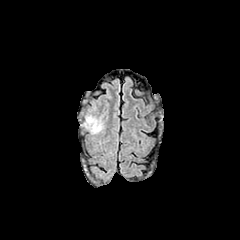
FLAIR magnetic resonance.
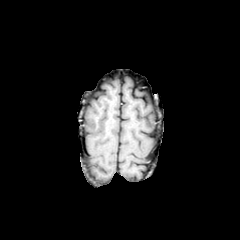
T1-weighted MRI of the same slice.
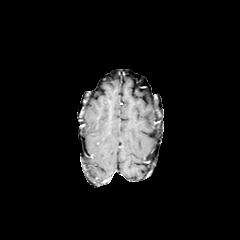
Same slice, post-contrast T1-weighted MR.
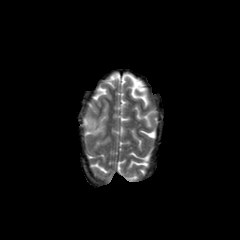
T2-weighted MR.
Edema: 92, 120, 100, 132.